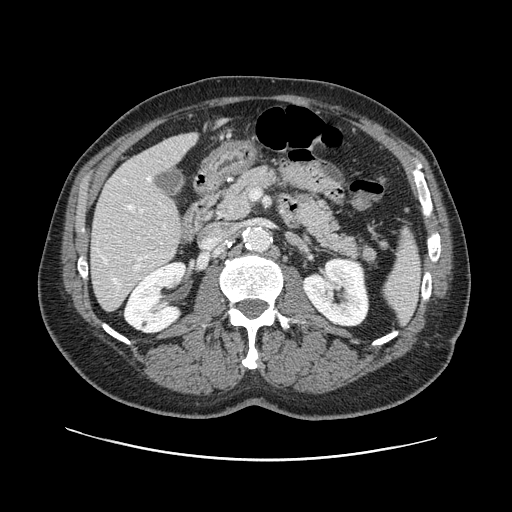

CT scan slice; Image size 512x512
The pancreas lies within left=214, top=166, right=378, bottom=268.